CT, Slice index 236, Abdomen, Image width 339 mm
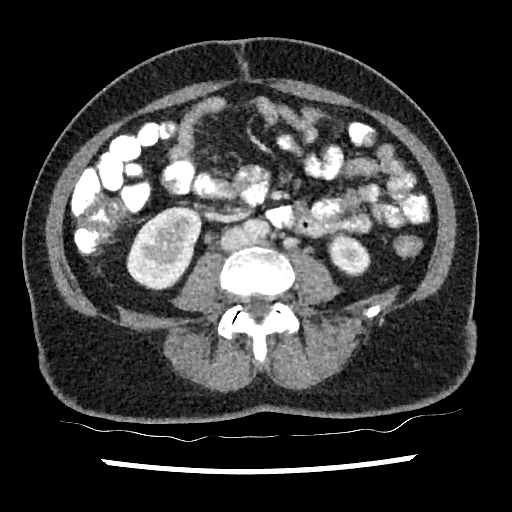
Kidney: region(331, 241, 368, 273); region(128, 208, 200, 288).